Computed tomography; 512x512
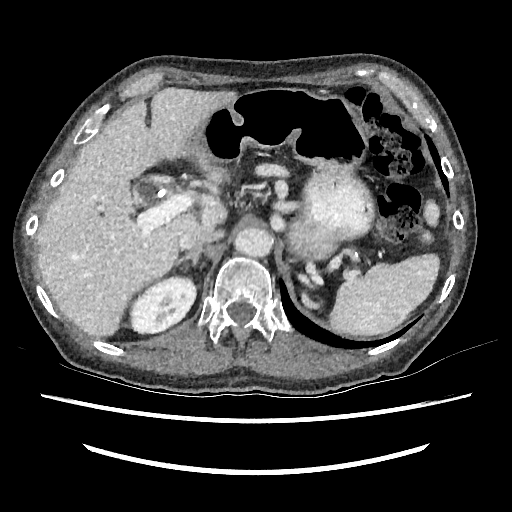 The liver lies within (x1=37, y1=89, x2=233, y2=334). The kidney lies within (x1=131, y1=278, x2=195, y2=332).